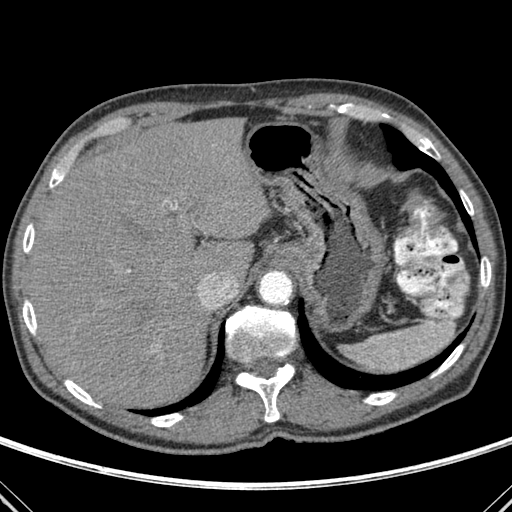

CT image
bone: 65, 380, 100, 407; 49, 169, 64, 187; 413, 134, 440, 158; 460, 190, 473, 215; 480, 257, 491, 287; 236, 364, 293, 422; 226, 306, 295, 366; 23, 300, 36, 334; 151, 413, 182, 426; 23, 224, 34, 252; 432, 344, 463, 377; 364, 392, 396, 405 | lung: 134, 323, 224, 415; 380, 124, 476, 247; 298, 299, 466, 389 | liver: 27, 117, 270, 408